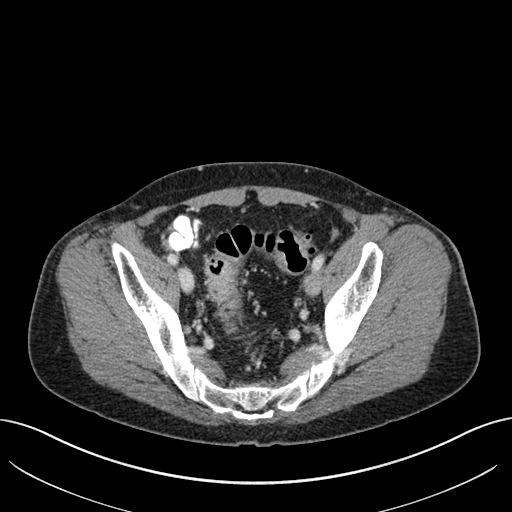 CT image
<segmentation>
  <colon_tumor><bbox>204, 259, 237, 301</bbox></colon_tumor>
</segmentation>